Field of view 240 mm wide, 1.00 mm slice spacing, Brain, Image size 240x240
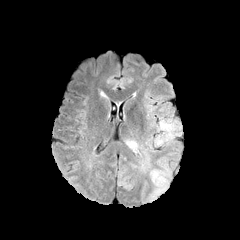
FLAIR magnetic resonance.
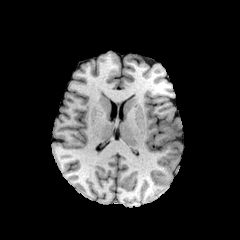
T1-weighted MR.
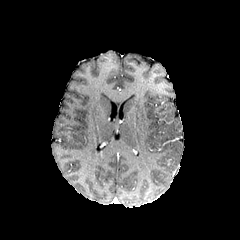
Post-contrast T1-weighted MR image.
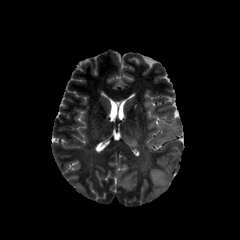
T2-weighted MR.
Edema = box(125, 139, 139, 153).